512x512 px | CT image | Abdomen
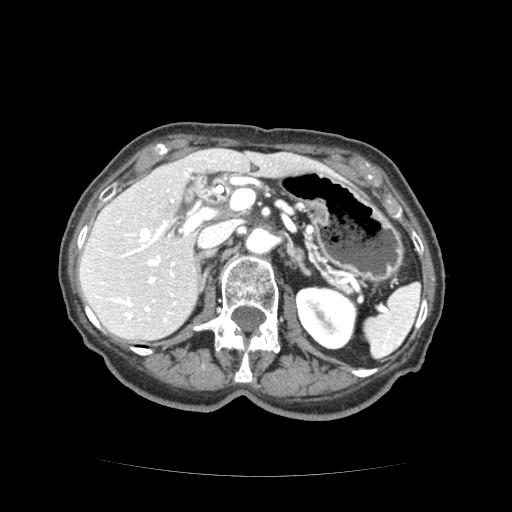
2 pancreas regions are located at box(220, 207, 233, 216); box(306, 237, 345, 287).